FLAIR MR image.
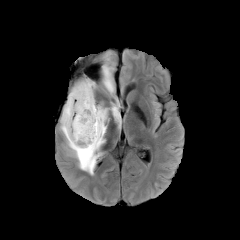
T1-weighted magnetic resonance.
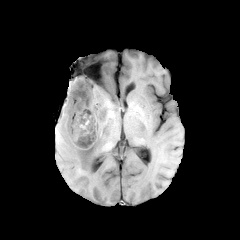
Post-contrast T1-weighted MRI.
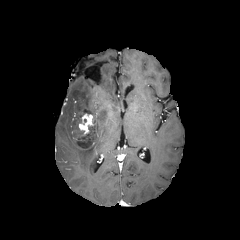
T2-weighted MRI.
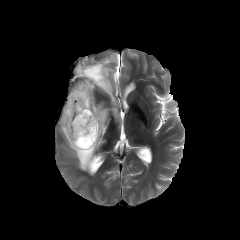
Head | 240x240
The edema is at {"x1": 60, "y1": 60, "x2": 121, "y2": 174}. 2 non-enhancing tumor core regions are bounded by {"x1": 77, "y1": 120, "x2": 98, "y2": 148}, {"x1": 78, "y1": 108, "x2": 96, "y2": 122}. The enhancing tumor appears at {"x1": 78, "y1": 113, "x2": 94, "y2": 133}.